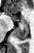

MRI slice, Medial temporal lobe

Annotated regions:
* posterior hippocampus: [14,23,28,40]
* anterior hippocampus: [10,15,25,22], [5,10,7,11]